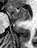
MR; Hippocampus

Annotated regions:
* anterior hippocampus: 9 6 31 21